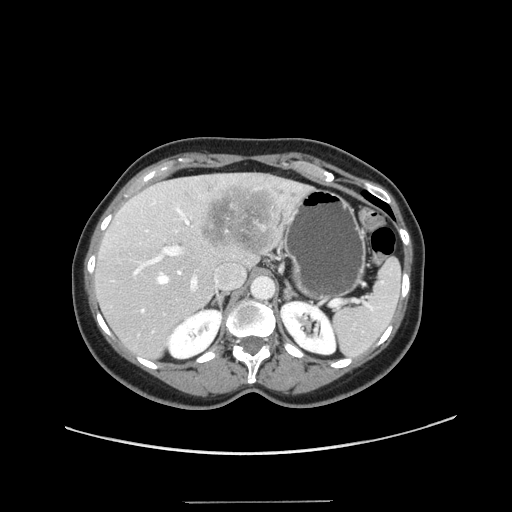
Computed tomography; Abdomen

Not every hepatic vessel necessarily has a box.
{
  "hepatic_vessel": [
    "191:278:196:288",
    "133:263:144:274",
    "177:207:188:223",
    "162:246:180:254",
    "178:271:180:273",
    "214:264:244:288",
    "158:273:167:282",
    "148:255:161:262"
  ],
  "liver_tumor": [
    "197:181:279:256"
  ]
}